240x240 px. Slice 55/155. Head.
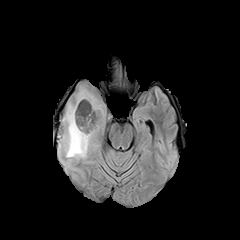
FLAIR magnetic resonance.
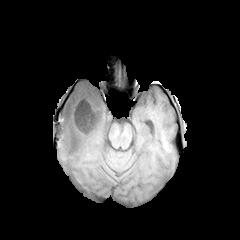
Same slice, T1-weighted magnetic resonance.
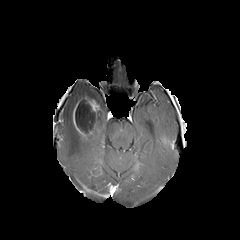
Same slice, post-contrast T1-weighted magnetic resonance.
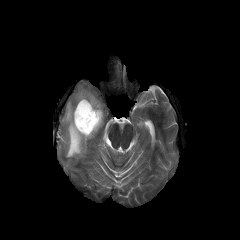
T2-weighted MR.
Enhancing tumor = x1=85 y1=98 x2=99 y2=116.
Non-enhancing tumor core = x1=72 y1=96 x2=102 y2=135.
Edema = x1=58 y1=87 x2=105 y2=163.